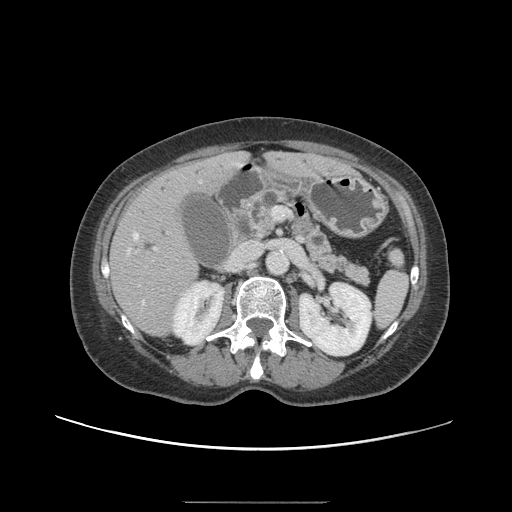

CT slice
Pancreatic tumor: (262,214,271,226).
Pancreas: (307,226,368,283), (249,190,292,236).